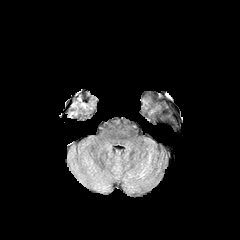
FLAIR magnetic resonance.
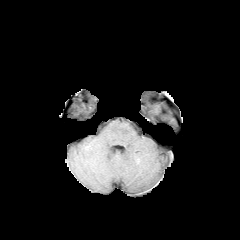
T1-weighted MR of the same slice.
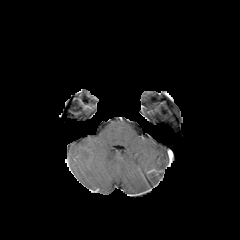
Same slice, post-contrast T1-weighted MR.
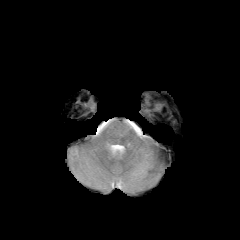
T2-weighted MR image.
240x240 px; Head
The edema is at (125,164,145,187).